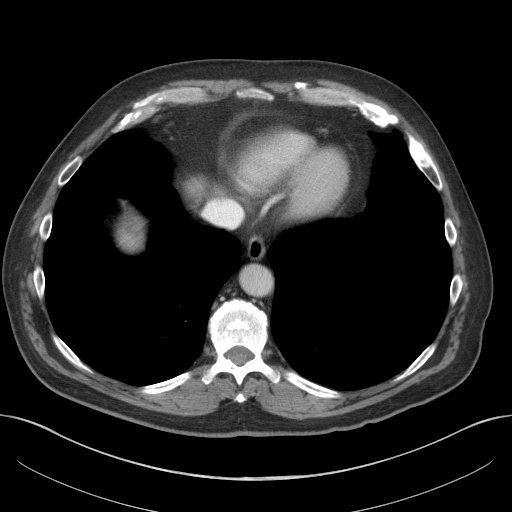
Computed tomography

liver:
  - (x1=117, y1=211, x2=145, y2=251)